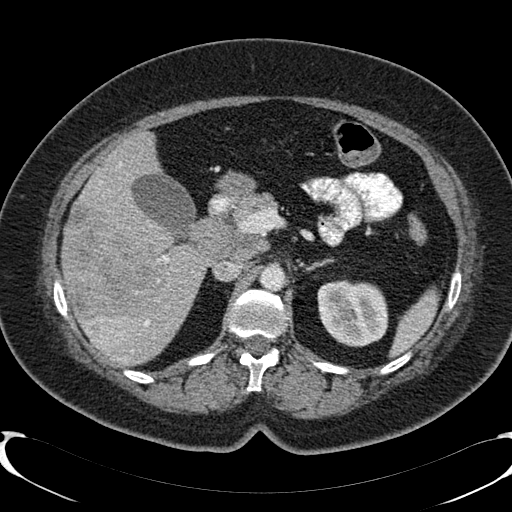

Computed tomography. Image size 512x512. Liver.

Segmented structures:
* liver lesion: left=67, top=204, right=166, bottom=320
* liver: left=74, top=131, right=208, bottom=365; left=63, top=215, right=73, bottom=290
* kidney: left=318, top=281, right=386, bottom=345